CT slice.

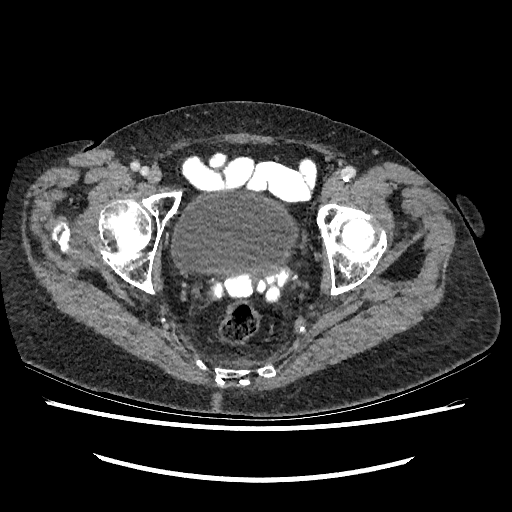

The urinary bladder is at (x1=172, y1=188, x2=299, y2=278).